CT scan slice. 512x512.
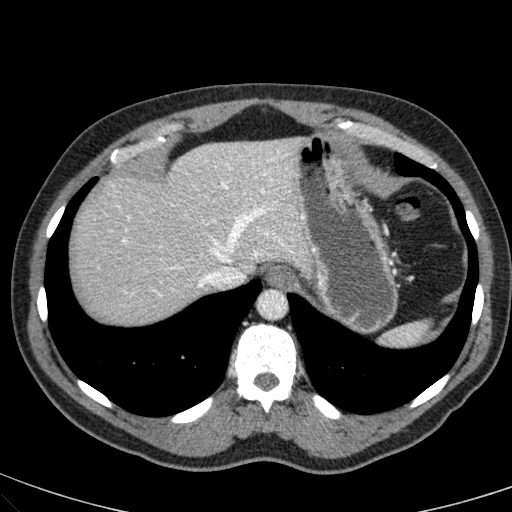

Liver — 74 138 312 323.